Slice 85/155
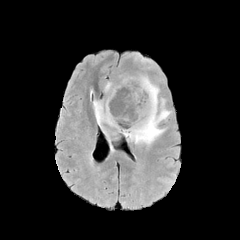
FLAIR MR image.
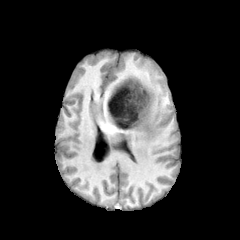
Same slice, T1-weighted MR.
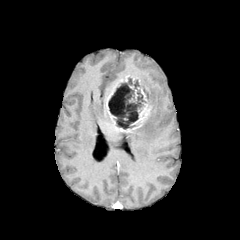
Same slice, post-contrast T1-weighted MR image.
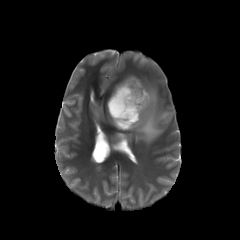
Same slice, T2-weighted MR.
2 edema regions are located at x1=92, y1=100, x2=114, y2=151; x1=123, y1=77, x2=170, y2=144. 3 enhancing tumor regions appear at x1=115, y1=126, x2=139, y2=131; x1=132, y1=104, x2=148, y2=124; x1=106, y1=85, x2=116, y2=125. The non-enhancing tumor core lies within x1=108, y1=77, x2=148, y2=129.